Slice 297 of 427, Image size 512x512, CT 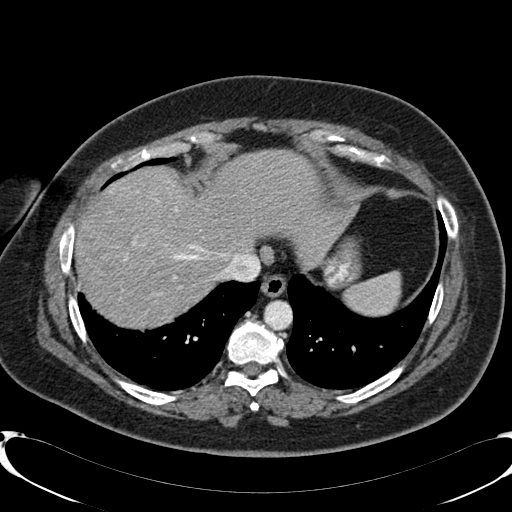

The liver is bounded by [x1=76, y1=151, x2=358, y2=326].